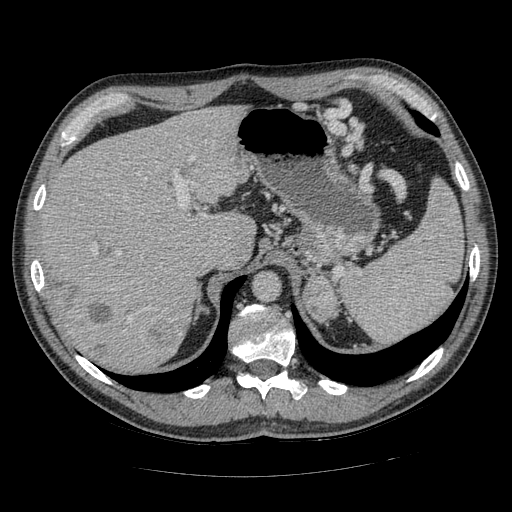 CT | Image size 512x512
Pancreatic tumor = 304 275 337 321.